Slice 28/36. MRI. Hippocampus. Image width 38 mm. 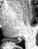 Segmented structures:
* posterior hippocampus: 11,39,21,42